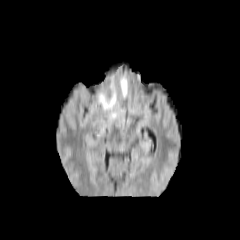
FLAIR MRI.
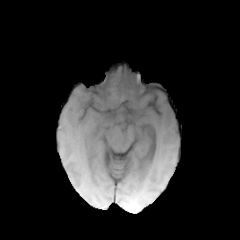
T1-weighted MR image.
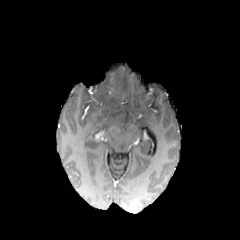
Same slice, post-contrast T1-weighted MRI.
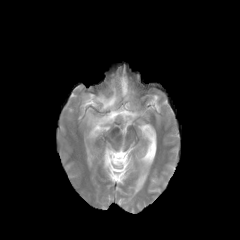
T2-weighted magnetic resonance.
Image size 240x240. Head.
Non-enhancing tumor core: (left=86, top=84, right=114, bottom=108).
Edema: (left=90, top=123, right=105, bottom=137), (left=120, top=76, right=127, bottom=97).